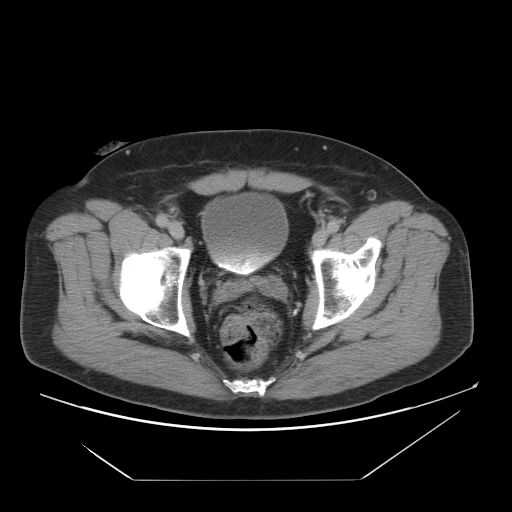 Computed tomography, Pelvis
The urinary bladder is located at box=[202, 195, 284, 274].